Slice 42/76. Computed tomography.

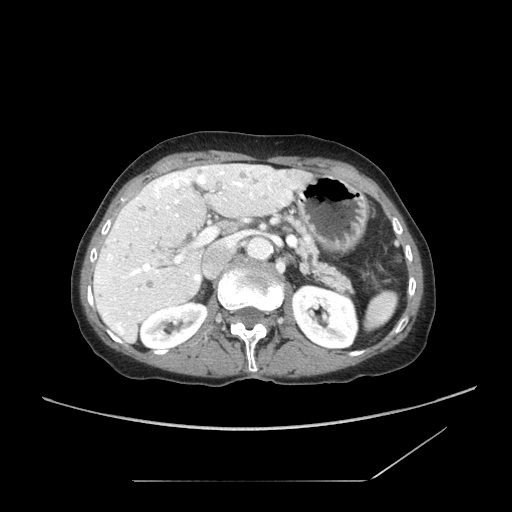 Pancreas = <box>287,216,304,235</box>, <box>299,237,352,293</box>.